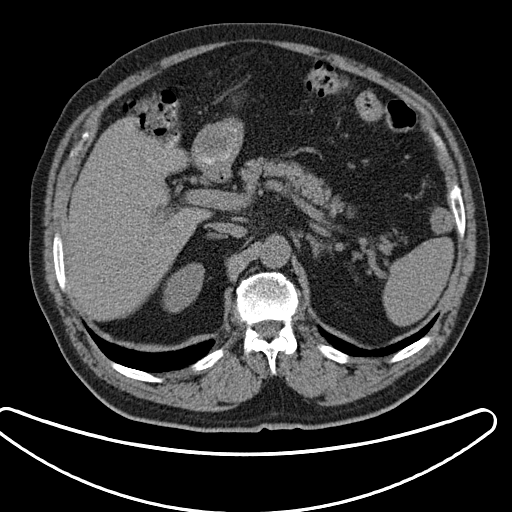

CT scan slice
<segmentation>
  <spleen>[384,240,453,324]</spleen>
</segmentation>